Image size 512x512, CT slice 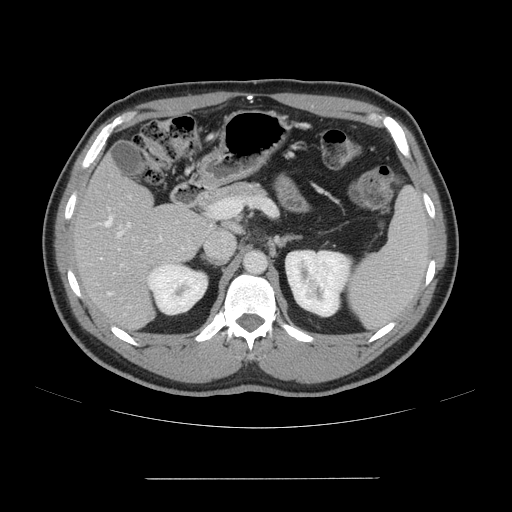

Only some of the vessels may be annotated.
Hepatic vessel = [x1=127, y1=223, x2=129, y2=226], [x1=100, y1=258, x2=101, y2=259], [x1=121, y1=264, x2=122, y2=266], [x1=108, y1=292, x2=111, y2=295], [x1=105, y1=215, x2=112, y2=225], [x1=117, y1=226, x2=123, y2=235], [x1=108, y1=208, x2=109, y2=210].